Brain, Field of view 240x240 mm
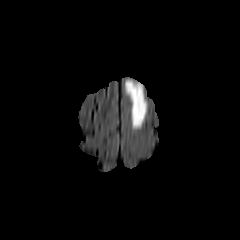
FLAIR MRI.
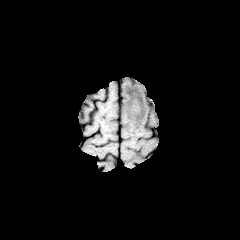
T1-weighted MR image of the same slice.
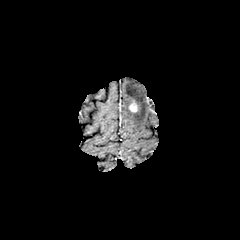
Post-contrast T1-weighted MRI.
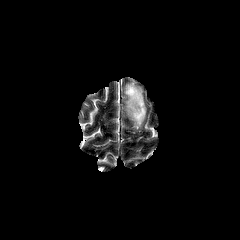
Same slice, T2-weighted MR.
- edema: {"x1": 123, "y1": 80, "x2": 147, "y2": 130}
- enhancing tumor: {"x1": 129, "y1": 102, "x2": 136, "y2": 111}